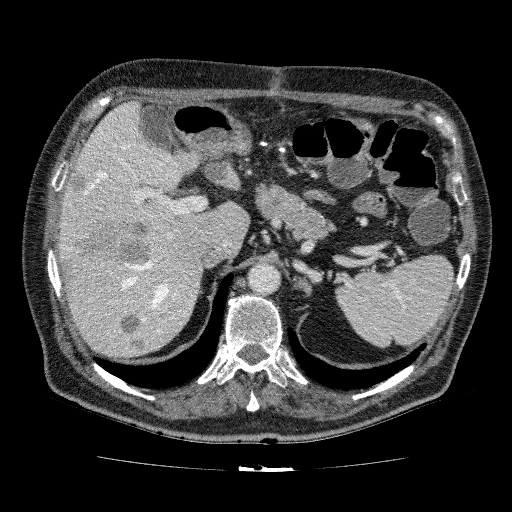
CT
Focal liver lesion = bbox=[142, 144, 151, 153]; bbox=[118, 312, 147, 353]; bbox=[68, 171, 87, 192]; bbox=[59, 213, 153, 291]; bbox=[194, 151, 232, 183].
Liver = bbox=[56, 101, 249, 358]; bbox=[217, 168, 240, 191].